Slice 388 of 624; 512x512; Computed tomography

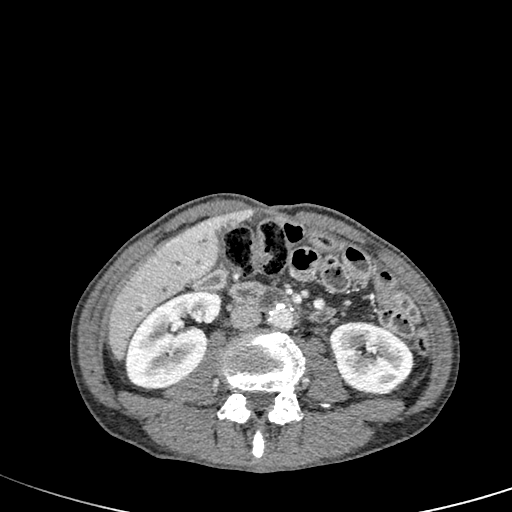
liver:
  - <bbox>108, 216, 222, 360</bbox>
hepatic_lesion:
  - <bbox>220, 209, 251, 227</bbox>
kidney:
  - <bbox>330, 323, 412, 393</bbox>
  - <bbox>126, 292, 220, 387</bbox>